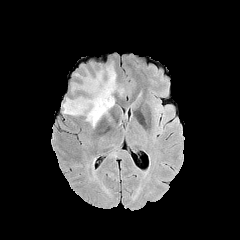
FLAIR MR image.
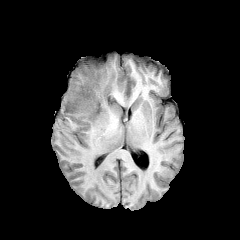
T1-weighted magnetic resonance of the same slice.
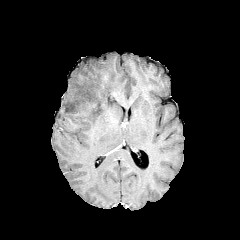
Same slice, post-contrast T1-weighted MR image.
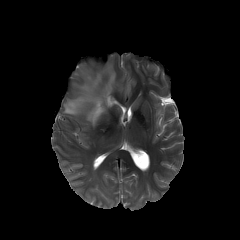
T2-weighted MR.
Head
{
  "edema": [
    "(62, 64, 123, 127)"
  ]
}